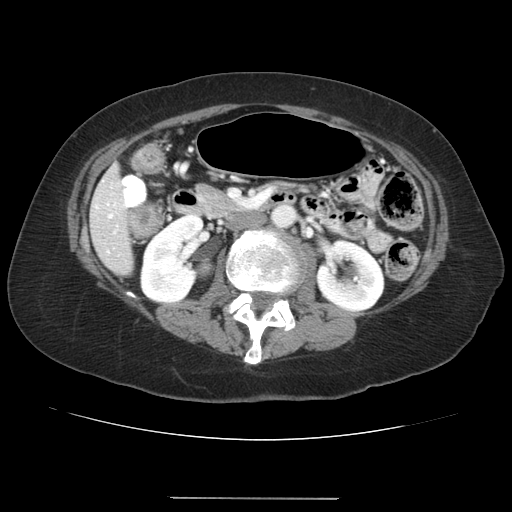 CT image
colon tumor: 131 144 164 173, 128 205 162 238